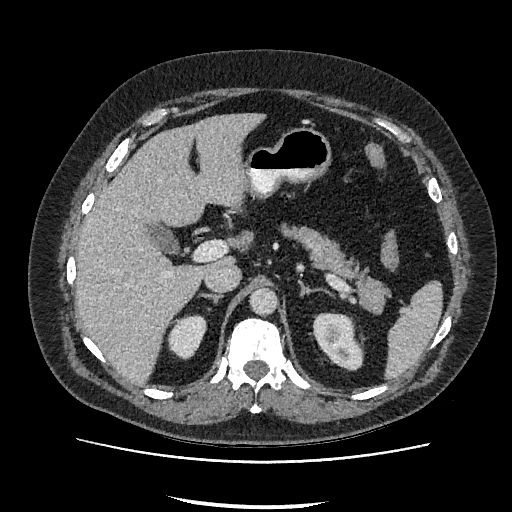 CT image

2 kidney regions are located at bbox(170, 317, 204, 356); bbox(314, 314, 361, 368). 2 liver regions are located at bbox(241, 232, 251, 244); bbox(76, 114, 264, 385).